CT image | Slice 615 of 722 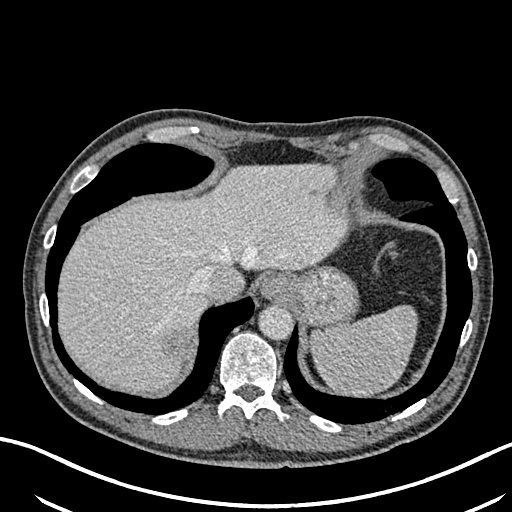
{
  "focal_liver_lesion": [
    "region(158, 330, 185, 357)"
  ],
  "liver": [
    "region(59, 164, 345, 389)"
  ]
}